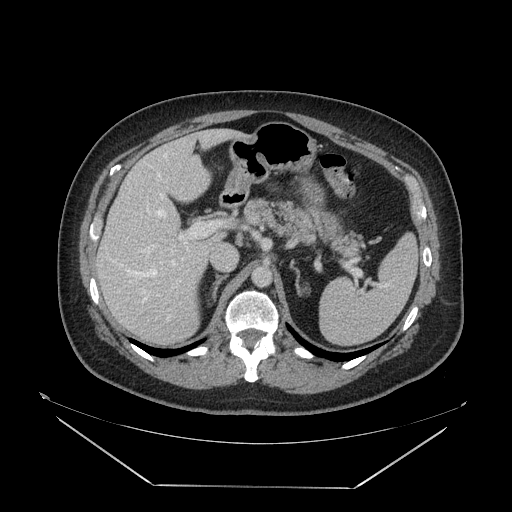
CT | 512x512

pancreas: (247,199,320,241)